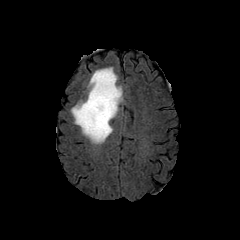
FLAIR magnetic resonance.
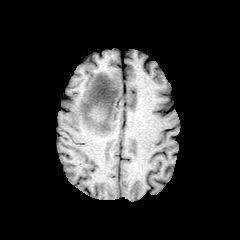
T1-weighted magnetic resonance.
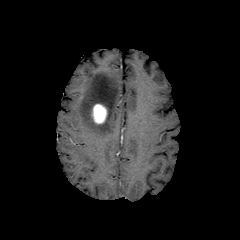
Post-contrast T1-weighted magnetic resonance.
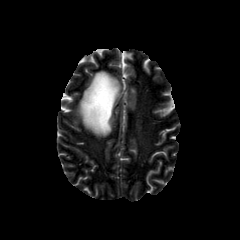
Same slice, T2-weighted MR image.
240x240 px
The edema is bounded by 69:67:123:143. The enhancing tumor is located at 91:103:107:123.